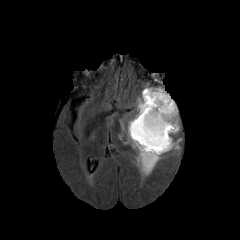
FLAIR MR.
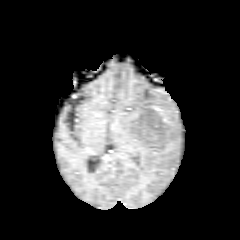
Same slice, T1-weighted MR.
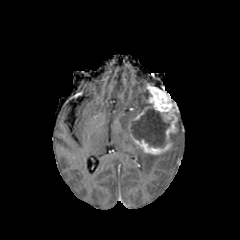
Post-contrast T1-weighted magnetic resonance.
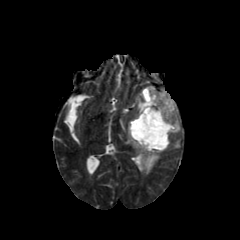
T2-weighted MR.
Enhancing tumor = box(128, 85, 178, 155).
Non-enhancing tumor core = box(131, 103, 169, 147); box(143, 90, 149, 100).
Edema = box(137, 148, 162, 175); box(127, 122, 136, 148); box(162, 122, 181, 153); box(136, 89, 144, 113).